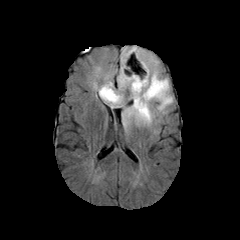
FLAIR MR image.
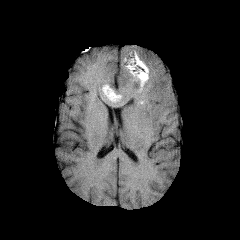
Same slice, T1-weighted magnetic resonance.
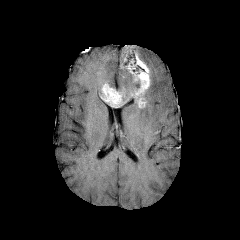
Post-contrast T1-weighted MR of the same slice.
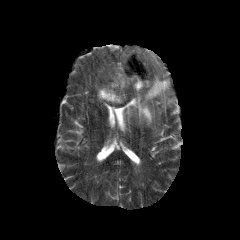
T2-weighted MR of the same slice.
edema:
  - <bbox>117, 48, 173, 130</bbox>
enhancing_tumor:
  - <bbox>100, 84, 122, 107</bbox>
  - <bbox>131, 63, 149, 97</bbox>
non-enhancing_tumor_core:
  - <bbox>114, 56, 146, 105</bbox>
  - <bbox>138, 89, 147, 106</bbox>